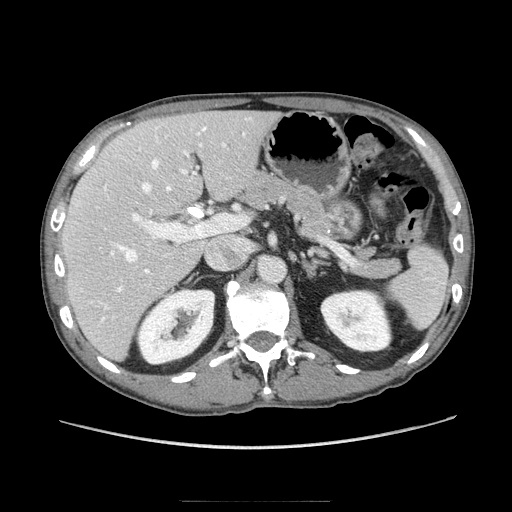

512x512 px, CT image
2 pancreas regions are located at [x1=241, y1=172, x2=333, y2=233], [x1=353, y1=248, x2=399, y2=277].